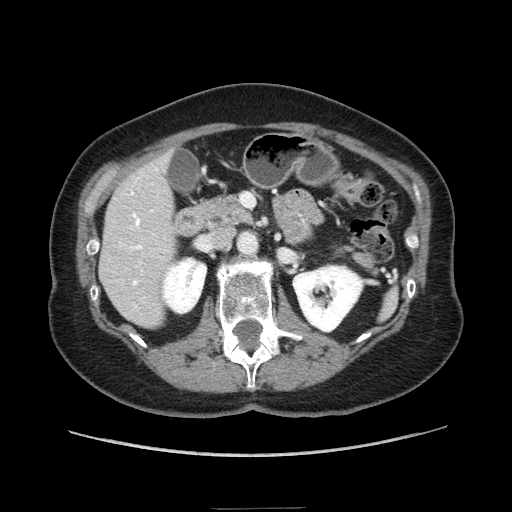
512x512, CT slice, Abdomen

2 pancreas regions are bounded by {"x1": 200, "y1": 195, "x2": 252, "y2": 227}, {"x1": 351, "y1": 253, "x2": 373, "y2": 270}.